Image size 512x512. CT.

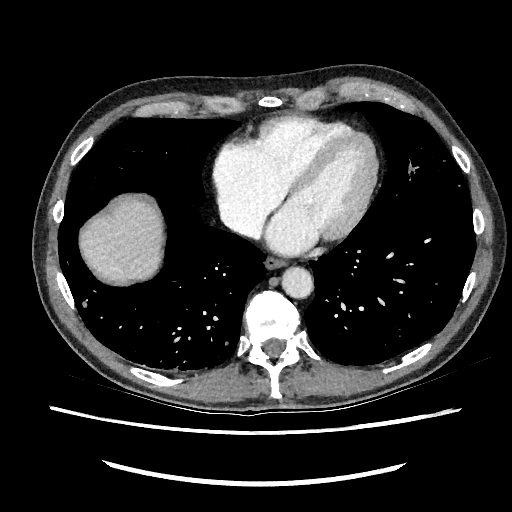
Liver at l=80, t=201, r=161, b=277.